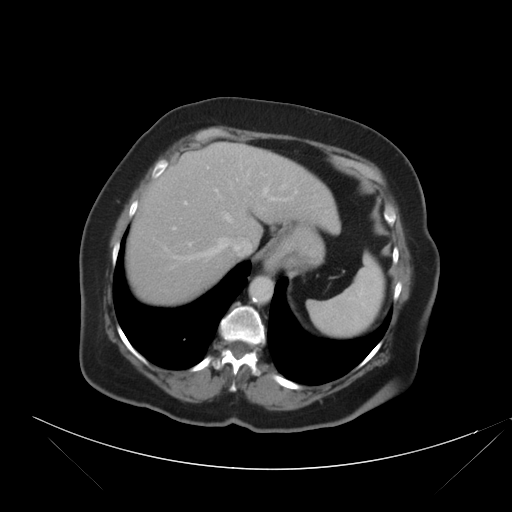

Liver. CT.
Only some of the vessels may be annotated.
{"hepatic_vessel": ["x1=173 y1=238 x2=251 y2=260", "x1=189 y1=243 x2=190 y2=245", "x1=280 y1=184 x2=287 y2=189", "x1=294 y1=190 x2=297 y2=194", "x1=173 y1=227 x2=175 y2=229", "x1=215 y1=189 x2=219 y2=196", "x1=261 y1=172 x2=264 y2=175", "x1=263 y1=188 x2=293 y2=201", "x1=184 y1=202 x2=187 y2=204", "x1=222 y1=212 x2=231 y2=221"]}